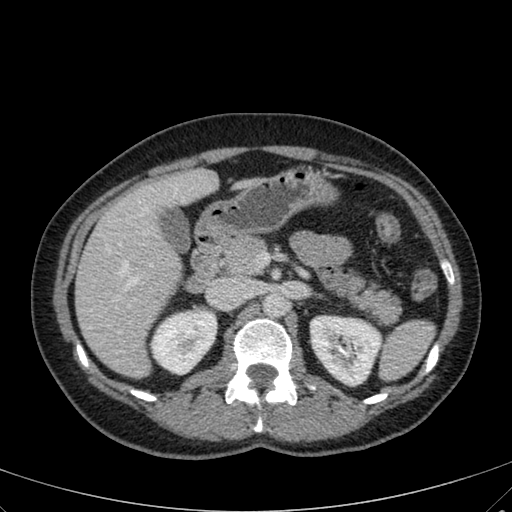
CT image
Kidney: l=152, t=311, r=215, b=373; l=311, t=316, r=380, b=384.
Liver: l=233, t=179, r=256, b=188; l=75, t=168, r=218, b=376.